Slice 59 of 155 | Head
FLAIR MR image.
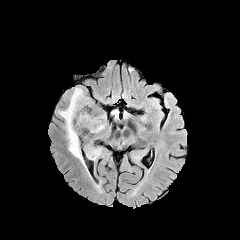
T1-weighted MRI.
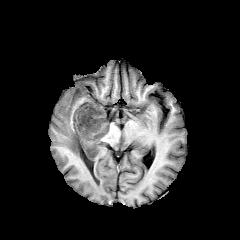
Post-contrast T1-weighted MRI.
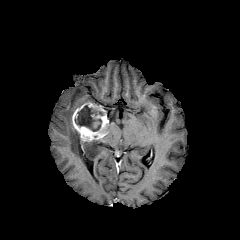
T2-weighted MRI.
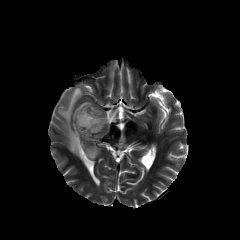
Findings:
• edema: {"x1": 84, "y1": 147, "x2": 102, "y2": 160}, {"x1": 57, "y1": 87, "x2": 86, "y2": 167}
• enhancing tumor: {"x1": 72, "y1": 102, "x2": 108, "y2": 140}
• non-enhancing tumor core: {"x1": 75, "y1": 105, "x2": 103, "y2": 131}